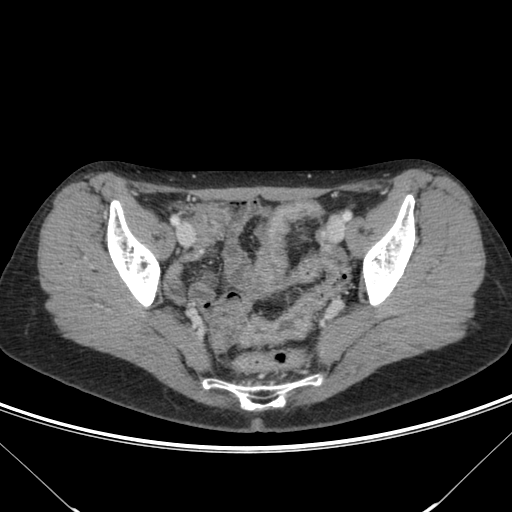 CT

<segmentation>
  <colon_tumor>240 292 320 345</colon_tumor>
</segmentation>